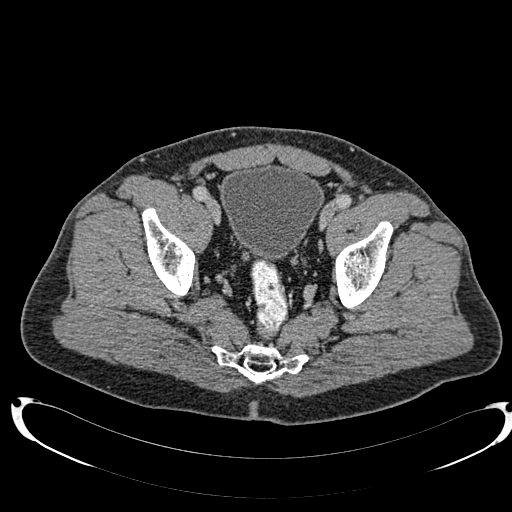 Pelvis, CT image
urinary bladder: box=[221, 163, 324, 261]